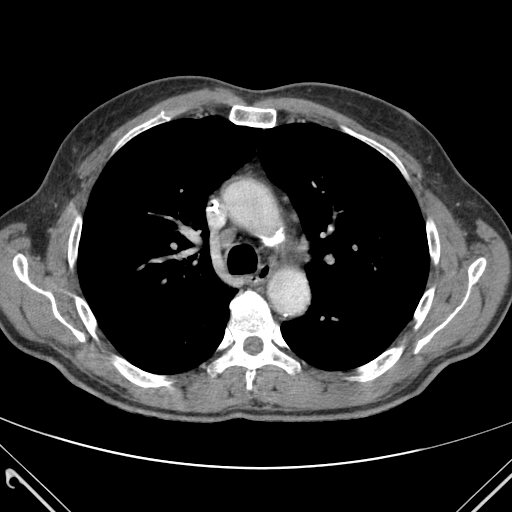 Chest | CT slice
bone:
  - 68, 217, 81, 266
  - 119, 112, 169, 144
  - 426, 222, 439, 262
  - 358, 348, 401, 380
  - 414, 289, 433, 328
  - 215, 291, 299, 389
  - 415, 294, 467, 352
  - 468, 258, 485, 287
  - 13, 254, 84, 341
  - 229, 105, 276, 127
  - 343, 127, 403, 170
  - 114, 357, 170, 387
  - 76, 297, 96, 337
lung:
  - 78, 116, 429, 374